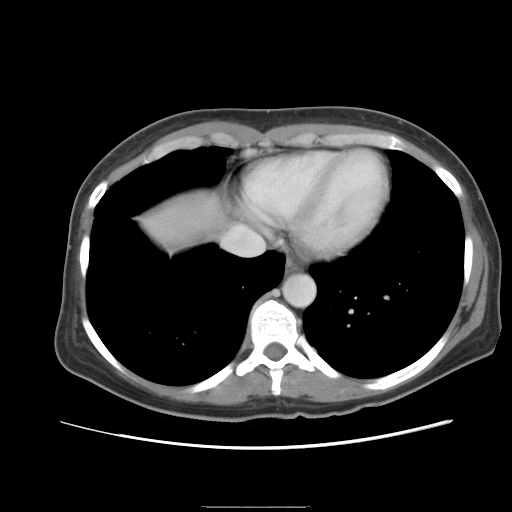 512x512 px; Computed tomography; Liver
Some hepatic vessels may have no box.
Segmented structures:
- hepatic vessel: (x1=223, y1=226, x2=263, y2=255)